Slice 81/155; 240x240
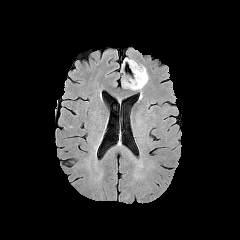
FLAIR MR image.
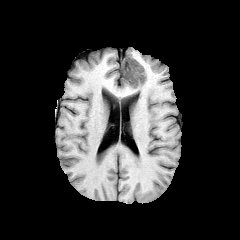
T1-weighted MRI.
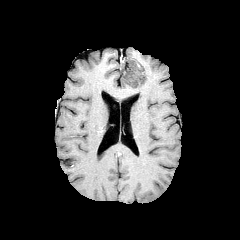
Same slice, post-contrast T1-weighted magnetic resonance.
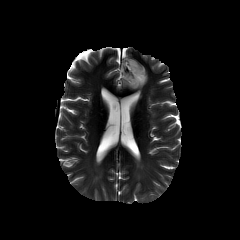
T2-weighted MR image.
<segmentation>
  <non-enhancing_tumor_core>124 62 144 86</non-enhancing_tumor_core>
  <edema>122 62 147 90, 122 68 133 78</edema>
</segmentation>